CT slice, Liver

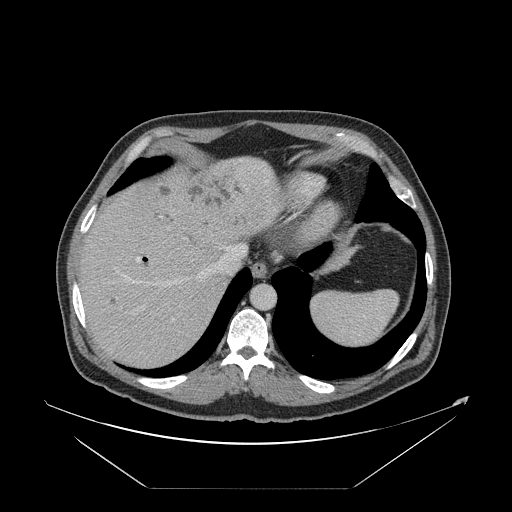

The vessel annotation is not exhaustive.
9 hepatic vessel regions are located at 160:216:162:218, 167:228:169:229, 145:282:151:283, 154:279:187:286, 135:257:140:262, 172:319:173:320, 115:267:143:283, 134:306:144:314, 196:245:245:279.